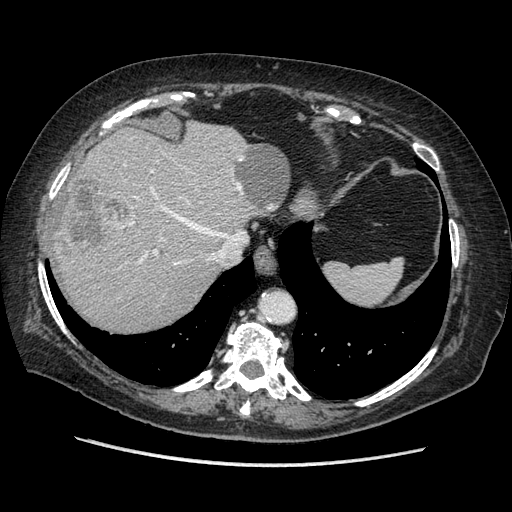
CT slice; Abdomen
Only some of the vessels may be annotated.
liver tumor: (left=58, top=173, right=133, bottom=253) | hepatic vessel: (left=152, top=190, right=155, bottom=195), (left=160, top=204, right=233, bottom=240), (left=210, top=252, right=221, bottom=259), (left=177, top=262, right=180, bottom=263), (left=141, top=256, right=144, bottom=259), (left=152, top=249, right=156, bottom=253)